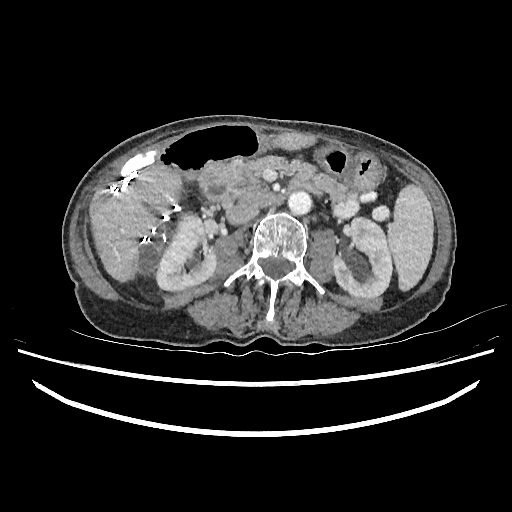
512x512 px; Computed tomography

kidney:
  - 157 216 217 290
  - 333 218 391 297
liver:
  - 90 168 181 280
  - 273 133 314 149
focal_liver_lesion:
  - 141 246 159 275